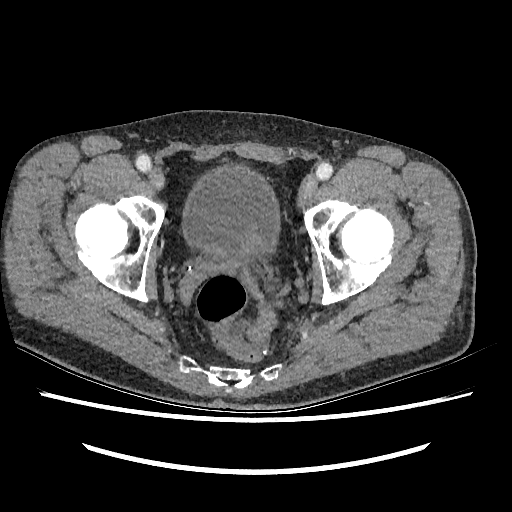

Computed tomography.

<segmentation>
  <urinary_bladder>bbox(182, 169, 276, 261)</urinary_bladder>
</segmentation>